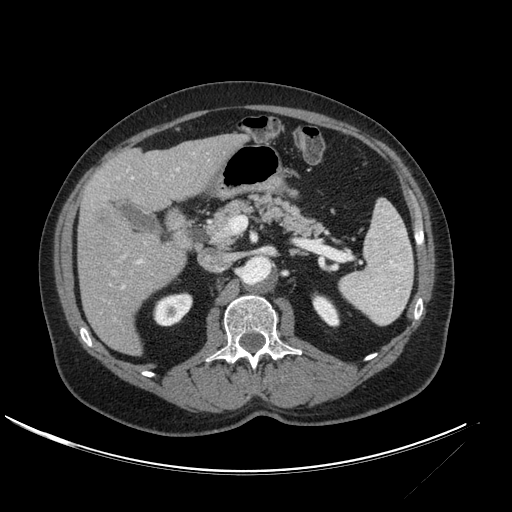

CT | 512x512

<segmentation>
  <liver>l=78, t=134, r=249, b=355</liver>
  <kidney>l=314, t=299, r=338, b=324; l=155, t=295, r=191, b=325</kidney>
  <hepatic_lesion>l=93, t=207, r=123, b=228</hepatic_lesion>
</segmentation>